512x512. CT slice.

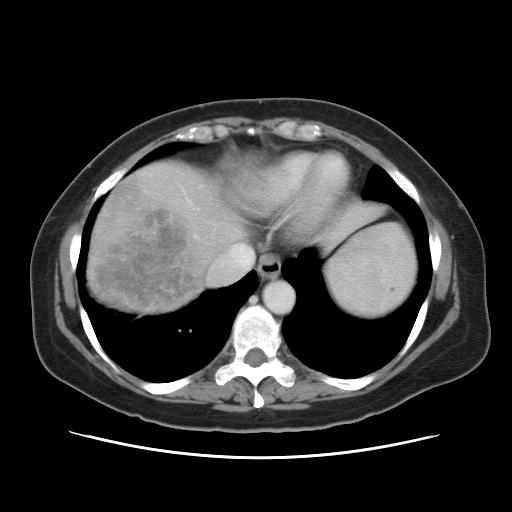

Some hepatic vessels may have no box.
3 hepatic vessel regions are bounded by {"x1": 194, "y1": 236, "x2": 214, "y2": 240}, {"x1": 196, "y1": 208, "x2": 198, "y2": 209}, {"x1": 204, "y1": 237, "x2": 255, "y2": 283}. The liver tumor is located at {"x1": 92, "y1": 181, "x2": 204, "y2": 309}.